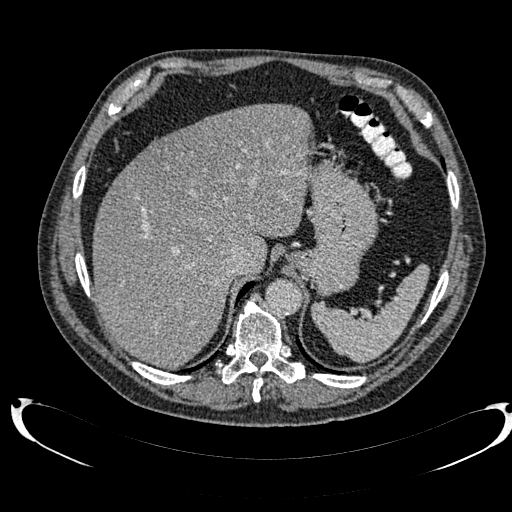

CT
2 liver regions are located at box=[93, 104, 310, 368]; box=[152, 129, 181, 145]. The liver lesion is located at box=[136, 109, 268, 216].